Head, 240x240 px
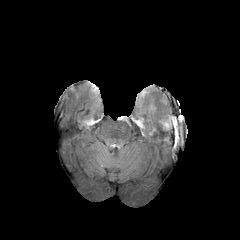
FLAIR MR image.
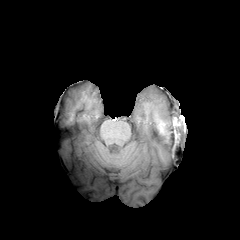
T1-weighted MR of the same slice.
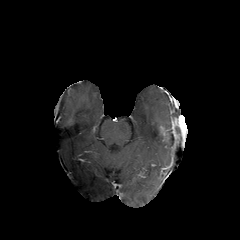
Post-contrast T1-weighted MRI.
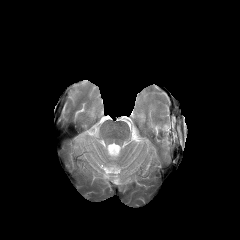
Same slice, T2-weighted MRI.
Edema: bounding box (x1=102, y1=142, x2=121, y2=158), (x1=134, y1=110, x2=144, y2=128), (x1=148, y1=104, x2=155, y2=123), (x1=159, y1=116, x2=173, y2=130).